CT image. Slice 77/119. Image size 512x512.

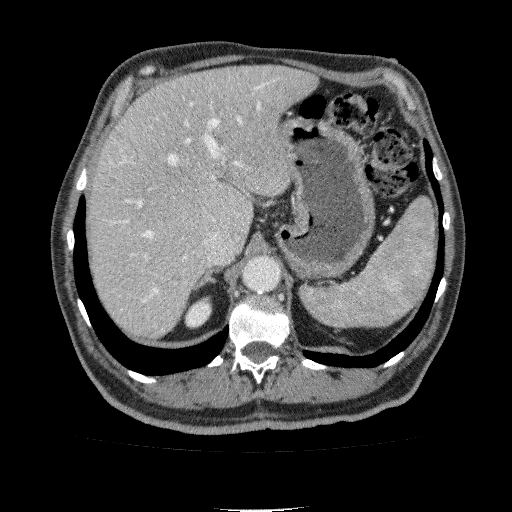 The liver is at region(90, 64, 318, 340). The kidney appears at region(186, 302, 210, 326).